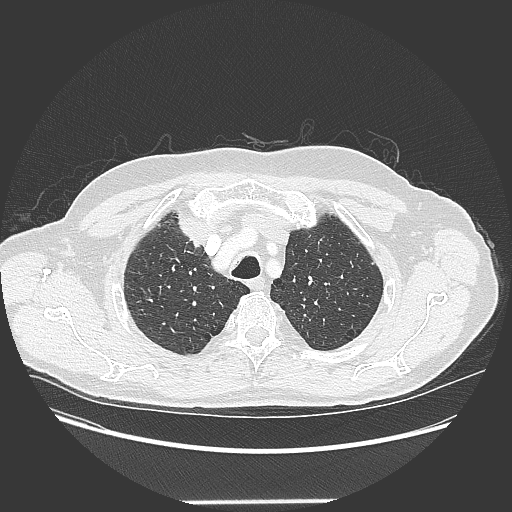

CT scan slice | Chest
Lung tumor — x1=177 y1=211 x2=205 y2=246.